Field of view 240x240 mm | 240x240 | Brain | Slice index 125
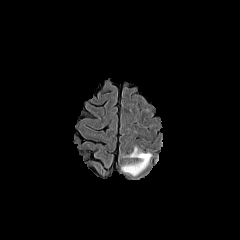
FLAIR MR.
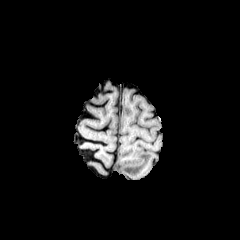
T1-weighted MR image of the same slice.
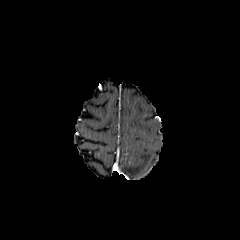
Post-contrast T1-weighted MR image.
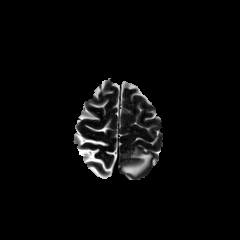
T2-weighted magnetic resonance of the same slice.
Annotated regions:
- edema: 122:147:152:176